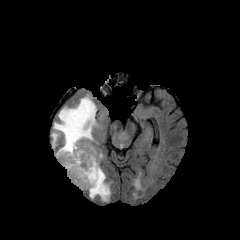
FLAIR MR image.
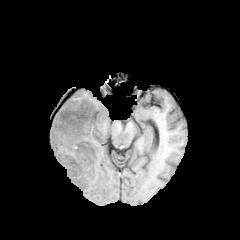
Same slice, T1-weighted MRI.
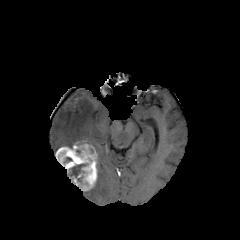
Same slice, post-contrast T1-weighted magnetic resonance.
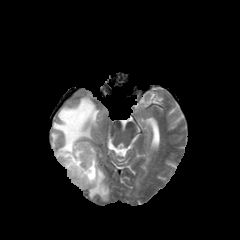
T2-weighted MR.
Brain; 240x240
<segmentation>
  <enhancing_tumor>55 141 97 190</enhancing_tumor>
  <edema>88 160 110 201, 51 95 99 148</edema>
  <non-enhancing_tumor_core>70 164 85 176</non-enhancing_tumor_core>
</segmentation>